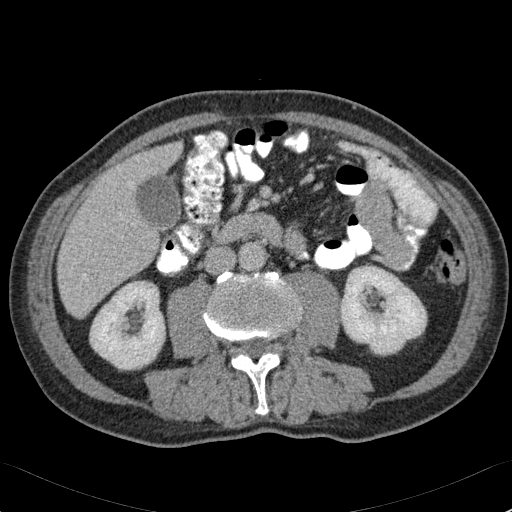

CT image
The liver lies within (58, 146, 177, 316). 2 kidney regions appear at (90, 282, 164, 368), (340, 266, 426, 354).